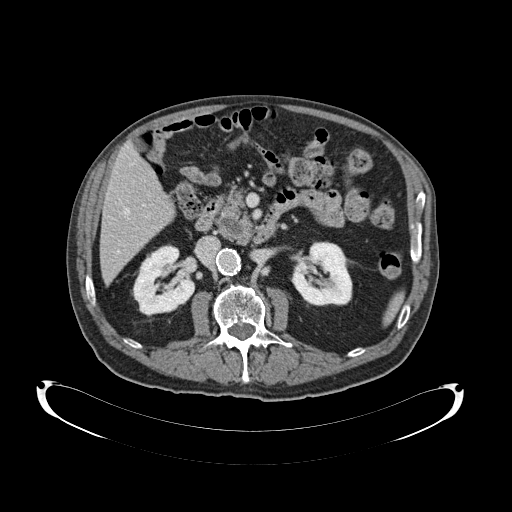
CT scan slice.
pancreatic tumor: 221 217 244 235 | pancreas: 214 187 254 245